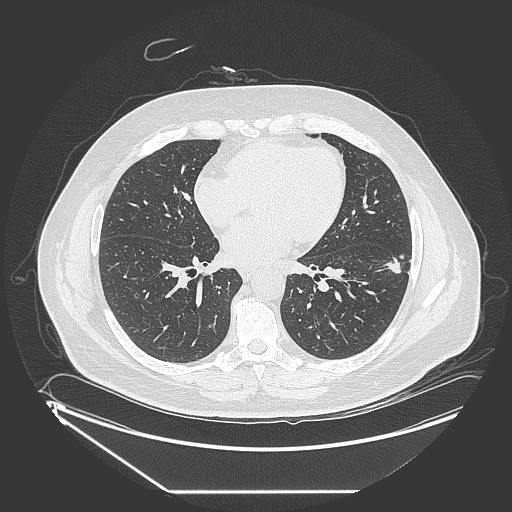
Thorax | CT image
Lung tumor at region(386, 259, 400, 273).